Computed tomography | Abdomen | Slice 122 of 152 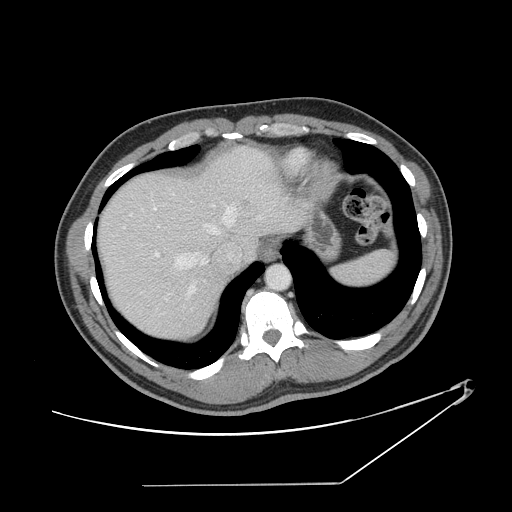 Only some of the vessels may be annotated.
Hepatic vessel: bounding box {"x1": 130, "y1": 213, "x2": 131, "y2": 215}, {"x1": 257, "y1": 216, "x2": 263, "y2": 219}, {"x1": 154, "y1": 206, "x2": 156, "y2": 209}, {"x1": 189, "y1": 284, "x2": 195, "y2": 293}, {"x1": 175, "y1": 253, "x2": 207, "y2": 268}, {"x1": 230, "y1": 219, "x2": 234, "y2": 221}, {"x1": 211, "y1": 205, "x2": 214, "y2": 206}, {"x1": 224, "y1": 207, "x2": 234, "y2": 216}, {"x1": 154, "y1": 251, "x2": 159, "y2": 256}, {"x1": 207, "y1": 225, "x2": 220, "y2": 234}, {"x1": 224, "y1": 218, "x2": 229, "y2": 226}.